Field of view 240x240 mm | Image size 240x240
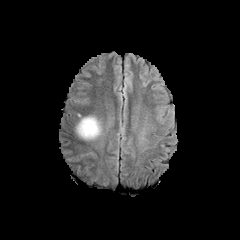
FLAIR MRI.
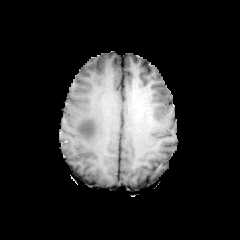
Same slice, T1-weighted MR image.
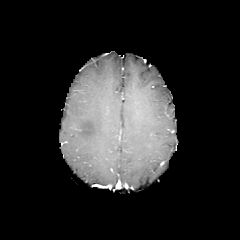
Post-contrast T1-weighted magnetic resonance.
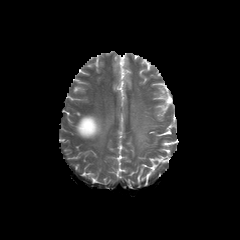
T2-weighted MR.
The edema is bounded by (76, 114, 102, 140).